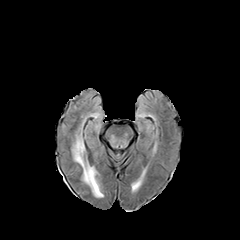
FLAIR MR.
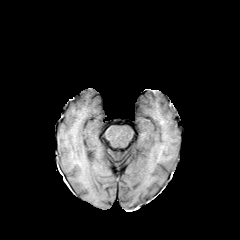
T1-weighted MRI.
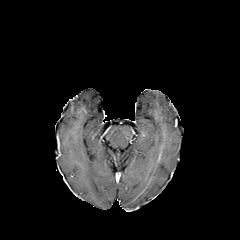
Post-contrast T1-weighted MRI.
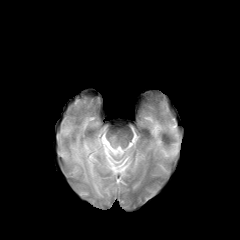
T2-weighted MR image.
Brain.
edema:
  - 73,137,103,197